Liver | CT image

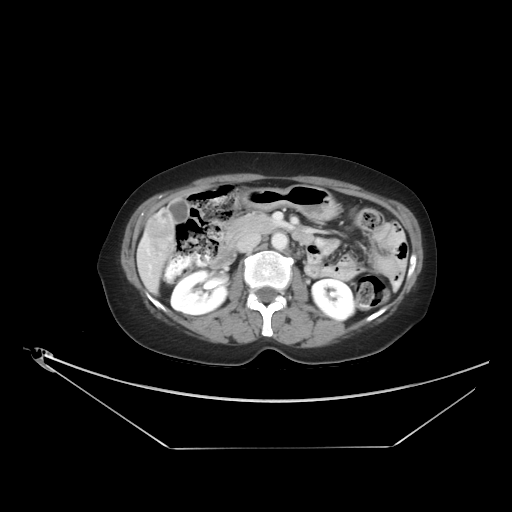
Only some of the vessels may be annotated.
The liver tumor is located at region(145, 210, 174, 260).